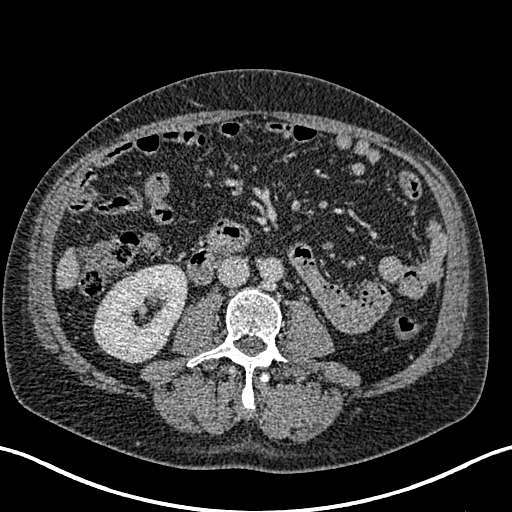
CT image; Abdomen
• kidney: box=[94, 265, 186, 362]
• liver: box=[57, 249, 78, 288]